Field of view 381 mm wide, 1.50 mm slice spacing | 512x512 | Abdomen | CT | Slice 260/427
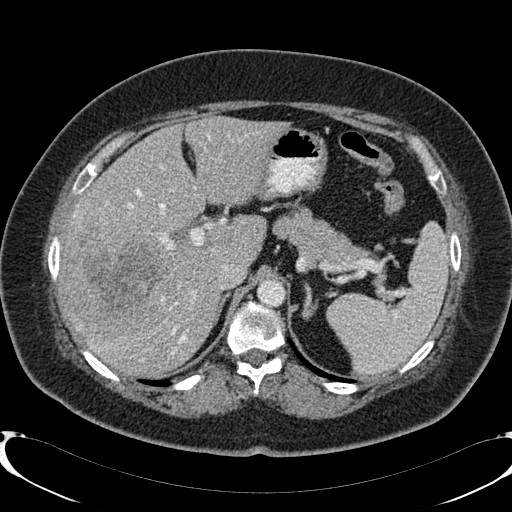

Liver: <box>62,117,290,374</box>.
Focal liver lesion: <box>65,217,174,332</box>.